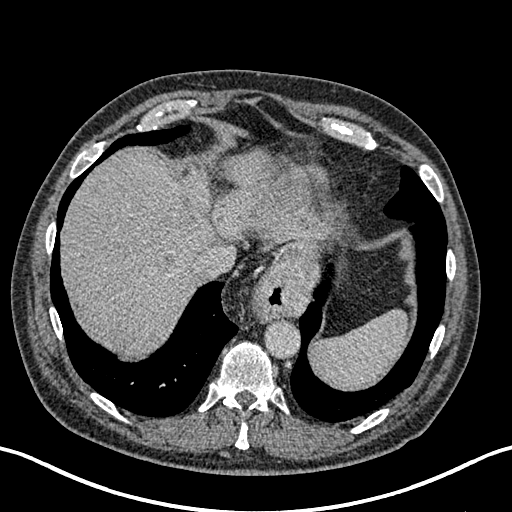 CT
Focal liver lesion: bounding box x1=179, y1=194, x2=214, y2=219; x1=160, y1=253, x2=174, y2=269.
Liver: bounding box x1=61, y1=148, x2=301, y2=353.